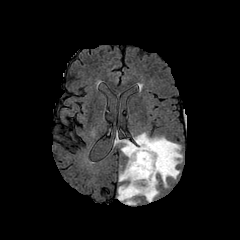
FLAIR magnetic resonance.
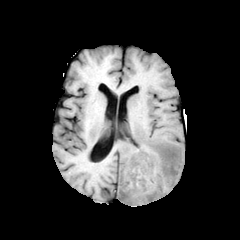
T1-weighted magnetic resonance.
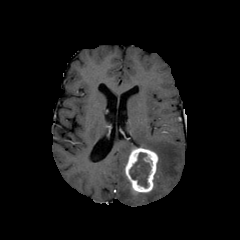
Same slice, post-contrast T1-weighted magnetic resonance.
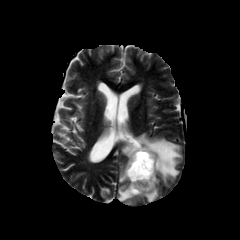
T2-weighted magnetic resonance.
Head
enhancing_tumor:
  - x1=124 y1=146 x2=159 y2=194
edema:
  - x1=113 y1=132 x2=134 y2=165
  - x1=117 y1=132 x2=182 y2=204
non-enhancing_tumor_core:
  - x1=135 y1=153 x2=148 y2=174